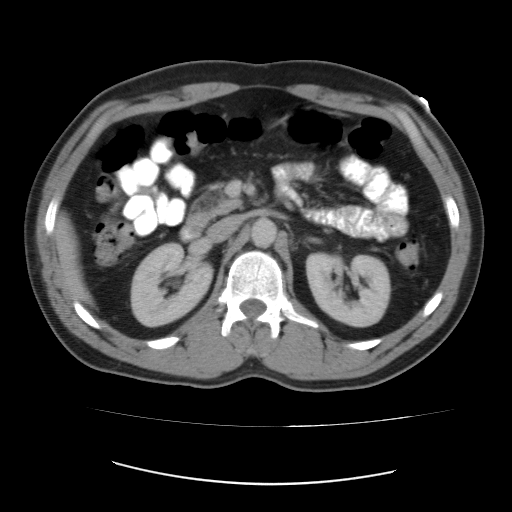

CT scan slice

Colon tumor — bbox=[394, 244, 419, 266].